CT slice. Slice 590 of 689. 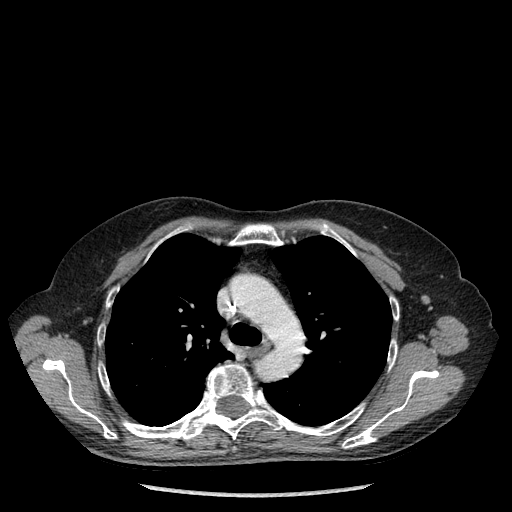
* lung: (105,233,261,426), (264,236,391,425)
* bone: (147,224,189,258), (42,358,117,438), (106,290,113,307), (98,363,109,394), (342,370,439,448), (229,224,283,245), (321,224,355,255), (390,296,399,320), (97,324,105,345), (387,339,397,370), (122,364,364,440)